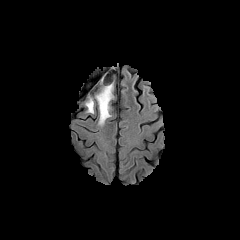
FLAIR MRI.
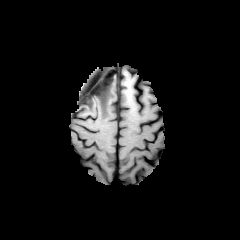
T1-weighted magnetic resonance.
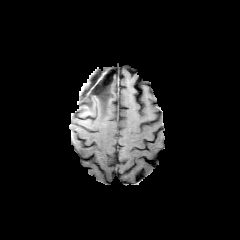
Same slice, post-contrast T1-weighted magnetic resonance.
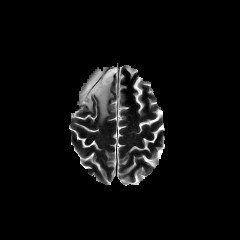
T2-weighted MR of the same slice.
Brain, Image size 240x240
Edema = (86,78,113,125).
Non-enhancing tumor core = (84,92,91,106), (92,82,101,93).